Slice index 97; Brain
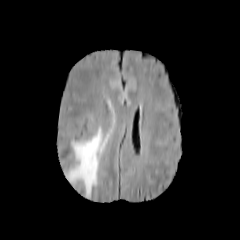
FLAIR MRI.
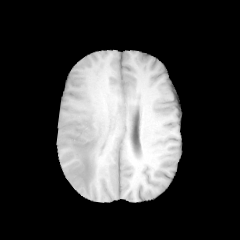
T1-weighted MR.
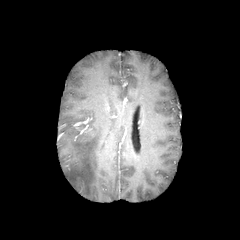
Post-contrast T1-weighted MR.
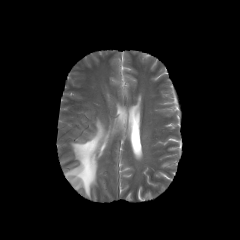
T2-weighted MR.
edema: {"x1": 66, "y1": 119, "x2": 106, "y2": 197}